FLAIR MR.
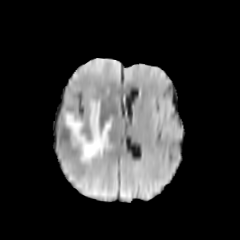
T1-weighted MR image.
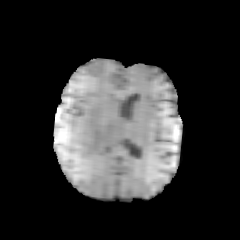
Post-contrast T1-weighted MRI.
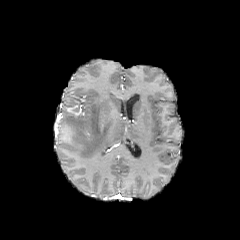
T2-weighted MR.
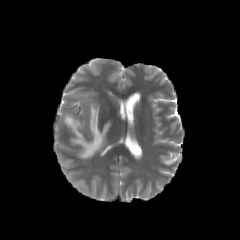
Head
Edema: (63, 101, 113, 161).